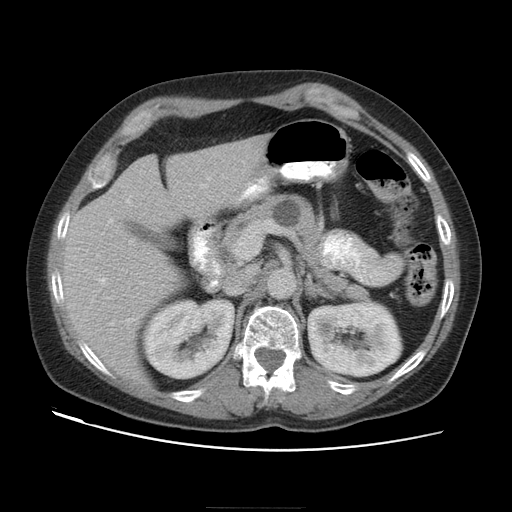

Image size 512x512, CT scan slice

{
  "pancreatic_tumor": [
    "(272, 200, 302, 228)"
  ],
  "pancreas": [
    "(221, 192, 369, 301)"
  ]
}